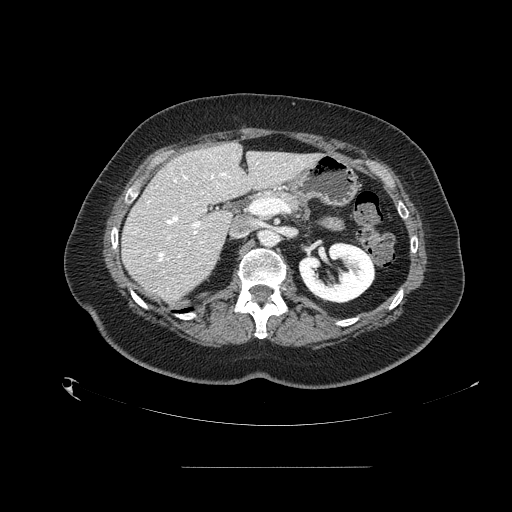

CT image; Abdomen
The pancreas appears at box(242, 188, 301, 215).